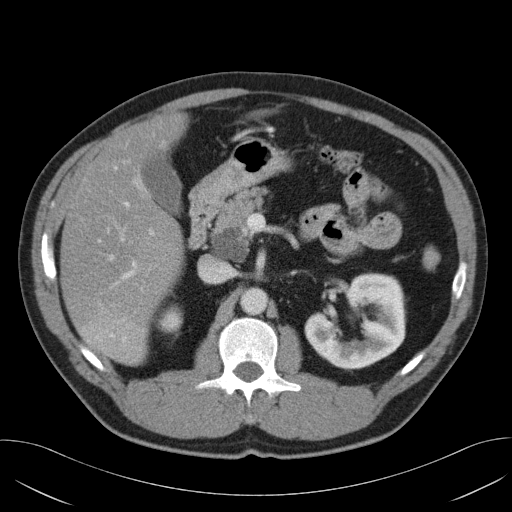
CT
Findings:
• pancreas: [207, 186, 267, 256]
• pancreatic tumor: [213, 227, 247, 259]